MR | Hippocampus 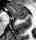

anterior hippocampus: 8 6 27 18 | posterior hippocampus: 18 19 23 19